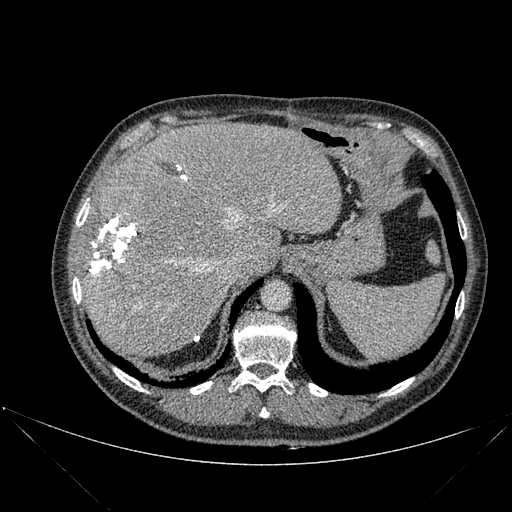 CT; Image size 512x512
bone: l=76, t=203, r=88, b=225; l=260, t=408, r=268, b=417; l=232, t=320, r=296, b=393; l=309, t=383, r=327, b=396; l=384, t=378, r=413, b=395; l=113, t=368, r=144, b=391; l=72, t=278, r=81, b=303; l=190, t=381, r=212, b=394; l=459, t=219, r=466, b=238; l=455, t=297, r=464, b=317 | liver: l=79, t=123, r=342, b=355 | lung: l=294, t=170, r=465, b=393; l=87, t=323, r=145, b=380; l=166, t=345, r=229, b=387; l=230, t=280, r=262, b=326 | liver lesion: l=160, t=162, r=177, b=175